FLAIR MR.
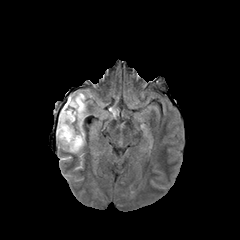
T1-weighted magnetic resonance.
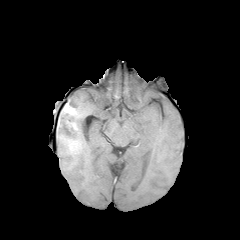
Post-contrast T1-weighted MR.
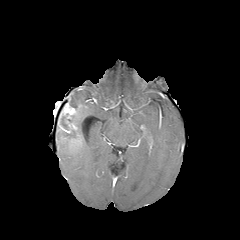
T2-weighted MR image.
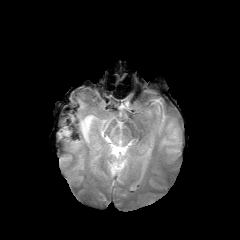
Brain
The enhancing tumor is located at box=[64, 108, 75, 115]. The edema is at box=[56, 90, 100, 160]. The non-enhancing tumor core is at box=[82, 122, 87, 137].